Abdomen; 512x512; CT image; Field of view 328x328 mm
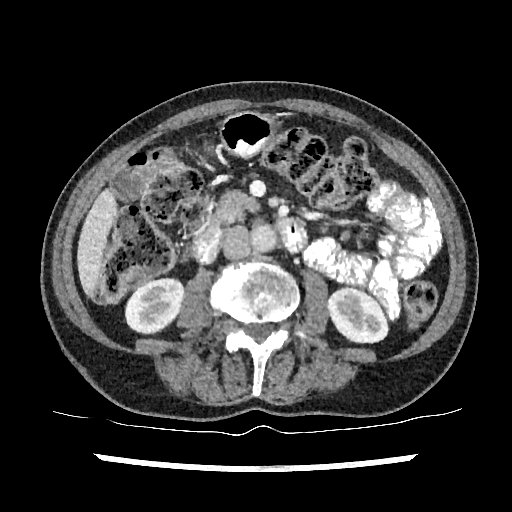
{"kidney": ["(left=328, top=289, right=387, bottom=341)", "(left=126, top=280, right=182, bottom=332)"], "liver": ["(left=79, top=190, right=114, bottom=294)"]}